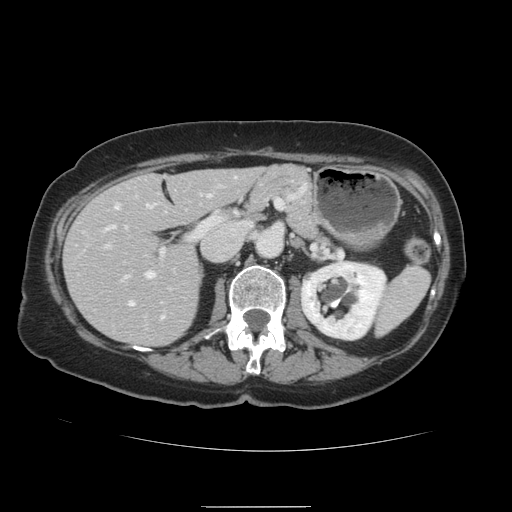 CT scan slice, Abdomen
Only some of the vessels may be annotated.
Hepatic vessel — 104, 244, 108, 247; 114, 204, 118, 209; 160, 250, 163, 256; 146, 204, 152, 208; 122, 277, 125, 280; 145, 271, 152, 278; 161, 316, 163, 318; 128, 302, 133, 305; 200, 194, 210, 197; 104, 225, 113, 230.